CT slice 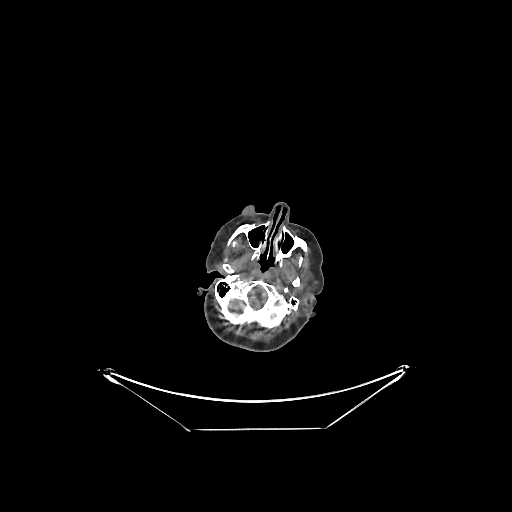 brain:
  - {"x1": 228, "y1": 299, "x2": 246, "y2": 314}
  - {"x1": 247, "y1": 284, "x2": 267, "y2": 310}